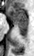
MR image
The anterior hippocampus is located at x1=8 y1=6 x2=27 y2=22. The posterior hippocampus is at x1=15 y1=23 x2=27 y2=38.